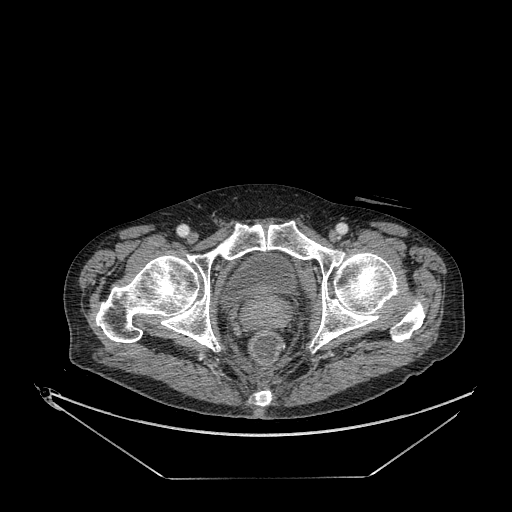
512x512. Lower abdomen. CT scan slice.
Urinary bladder: region(220, 251, 296, 309).